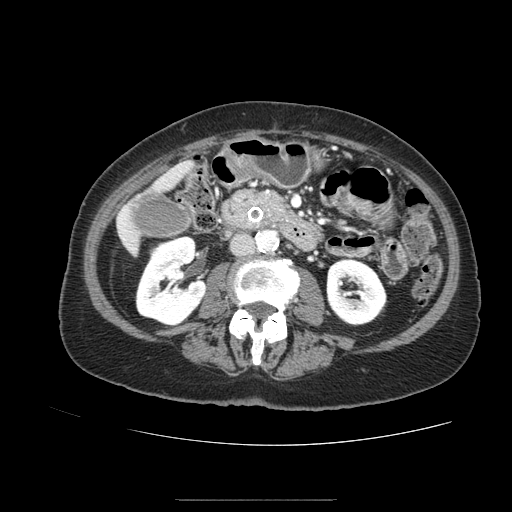 CT slice; 512x512
{"pancreas": ["box=[233, 190, 297, 219]"]}